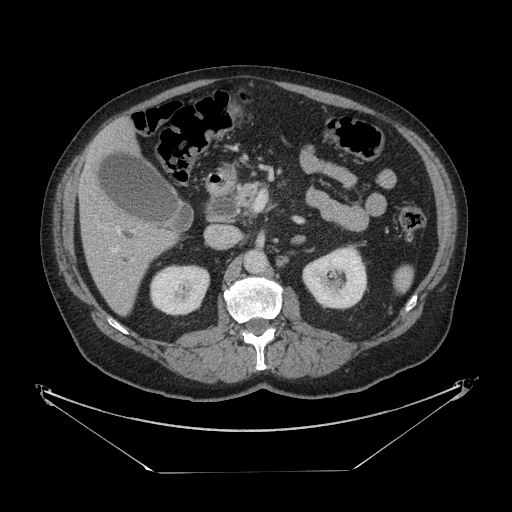 CT
{
  "pancreas": [
    "(left=237, top=184, right=258, bottom=205)"
  ]
}